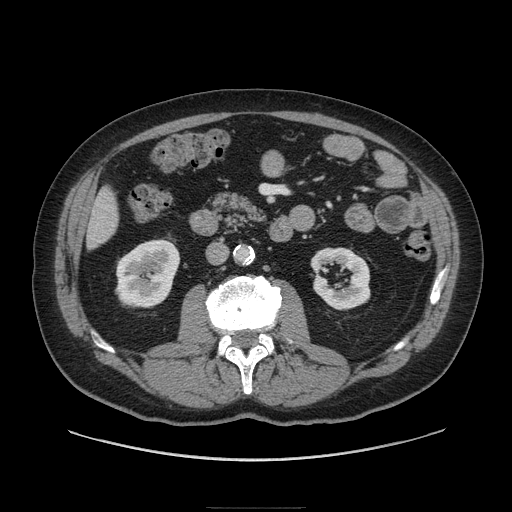 CT slice
Annotated regions:
* pancreas: x1=213, y1=191, x2=268, y2=228